CT scan slice, Image size 512x512, Slice 33/81 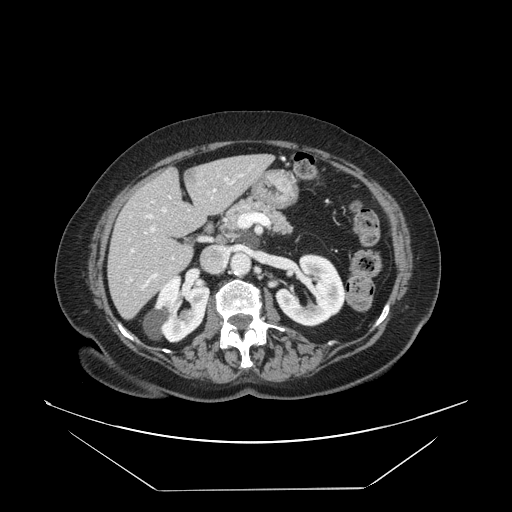
The pancreas is at [x1=212, y1=195, x2=293, y2=249]. The pancreatic tumor is at [x1=222, y1=228, x2=259, y2=247].